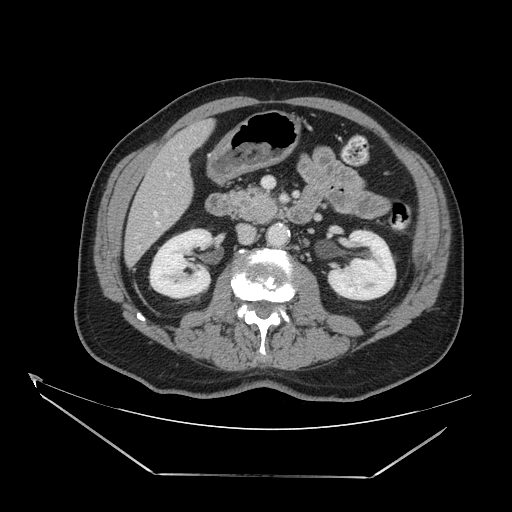 CT image, 512x512
Pancreatic tumor — region(253, 198, 271, 213).
Pancreas — region(230, 188, 276, 223).